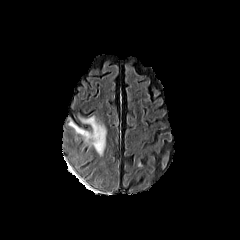
FLAIR MR image.
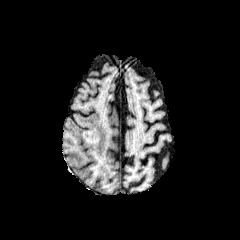
Same slice, T1-weighted MR image.
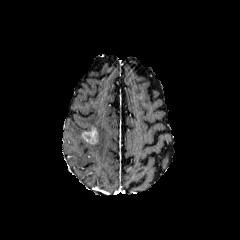
Same slice, post-contrast T1-weighted MRI.
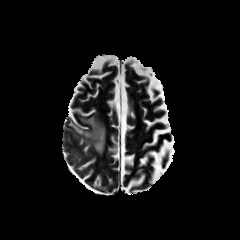
T2-weighted MRI of the same slice.
Head.
Edema — (68,117,91,136), (78,114,106,155).
Enhancing tumor — (81,126,98,145).